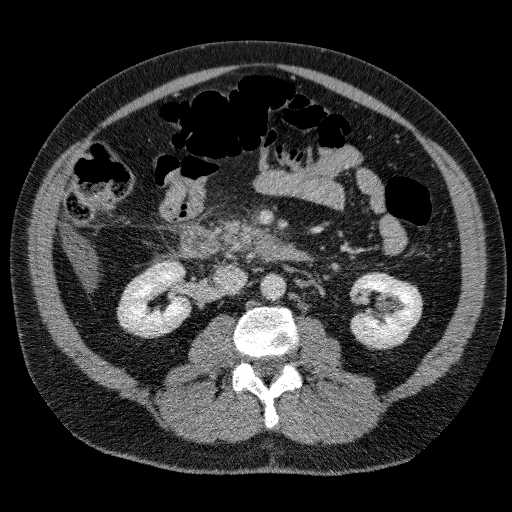

512x512 px, Computed tomography
Liver — [62, 225, 95, 285].
Kidney — [119, 262, 189, 334], [352, 274, 420, 347].